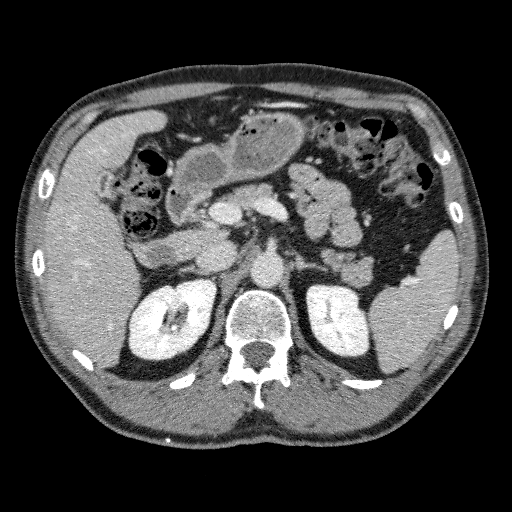
CT scan slice
<segmentation>
  <kidney>x1=129 y1=280 x2=215 y2=358, x1=307 y1=286 x2=368 y2=355</kidney>
  <liver>x1=160 y1=229 x2=228 y2=262, x1=44 y1=110 x2=165 y2=367, x1=128 y1=241 x2=156 y2=268</liver>
  <hepatic_lesion>x1=143 y1=239 x2=180 y2=267, x1=114 y1=157 x2=124 y2=165</hepatic_lesion>
</segmentation>